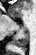 Hippocampus; Magnetic resonance
<segmentation>
  <posterior_hippocampus>left=14, top=29, right=28, bottom=47</posterior_hippocampus>
</segmentation>